Slice 106/155 | Head
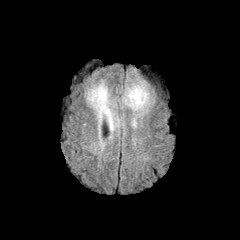
FLAIR MRI.
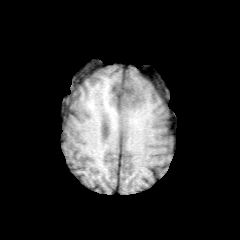
T1-weighted magnetic resonance of the same slice.
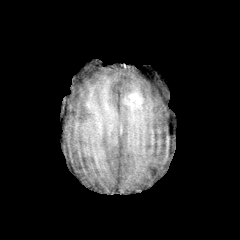
Post-contrast T1-weighted MR of the same slice.
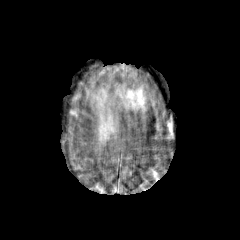
Same slice, T2-weighted magnetic resonance.
edema:
  - region(88, 84, 115, 131)
  - region(122, 84, 148, 111)
enhancing_tumor:
  - region(124, 90, 142, 109)